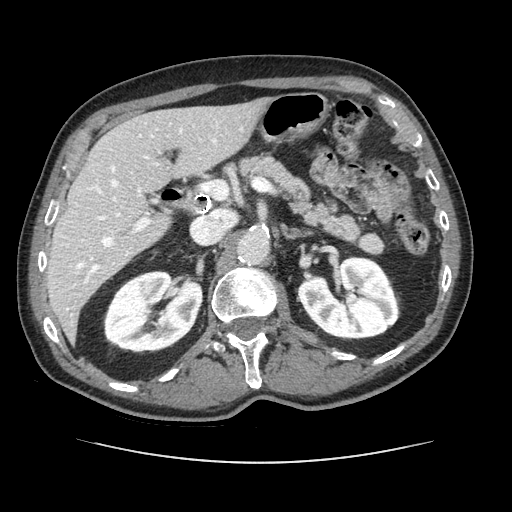

CT
Annotated regions:
* pancreas: [240,156,382,253]